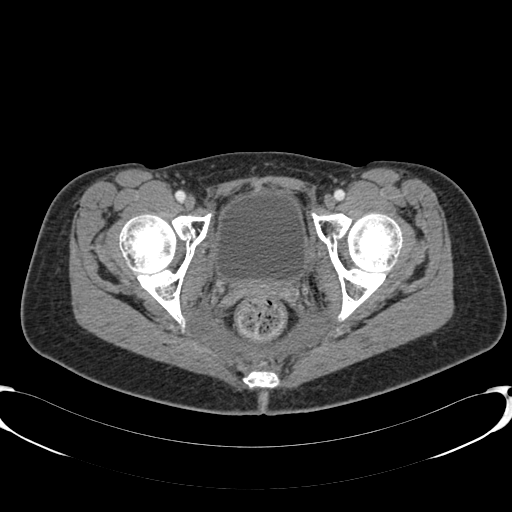 CT | Lower abdomen
* urinary bladder: [x1=215, y1=193, x2=304, y2=280]